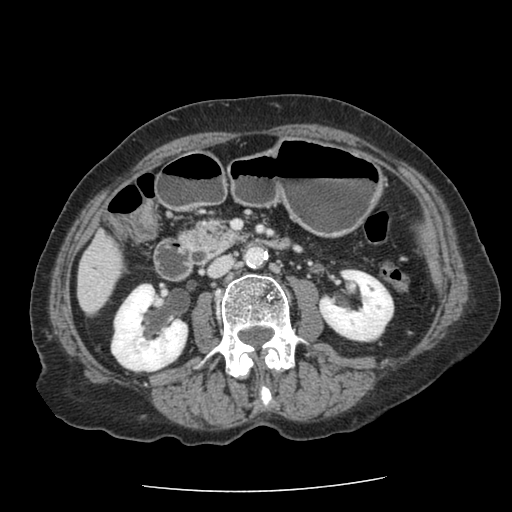 512x512 px; CT
• pancreas: l=184, t=220, r=241, b=256